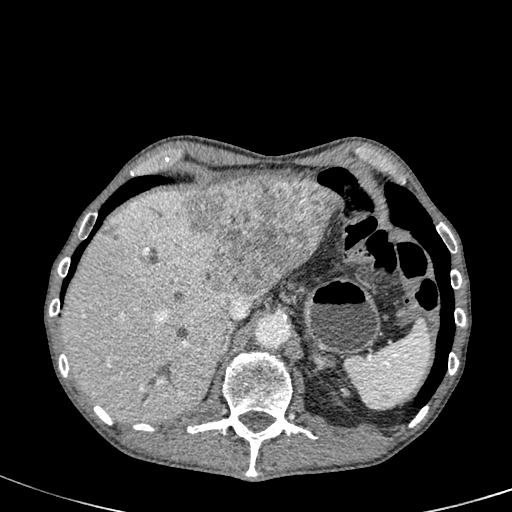 Liver; CT slice; 512x512

3 focal liver lesion regions are located at left=183, top=178, right=338, bottom=298; left=175, top=291, right=183, bottom=302; left=104, top=228, right=113, bottom=235. 3 liver regions are bounded by left=62, top=190, right=239, bottom=422; left=273, top=270, right=291, bottom=286; left=331, top=197, right=341, bottom=215.